CT scan slice

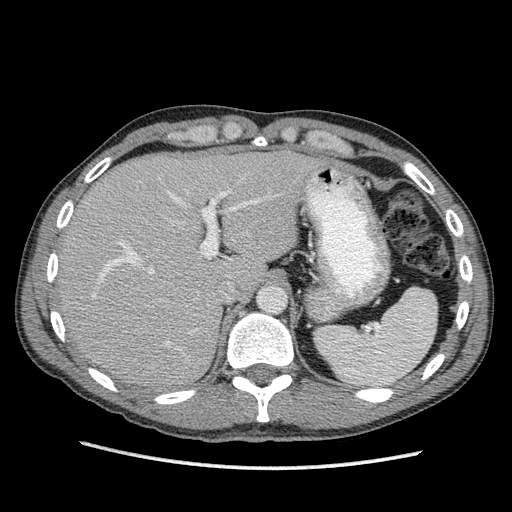 Liver = bbox(55, 147, 327, 391).